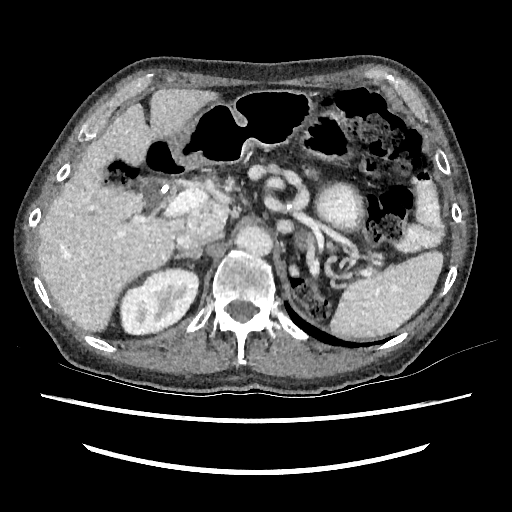 CT slice | Abdomen
Kidney — 121 270 197 334.
Liver — 38 89 214 331.